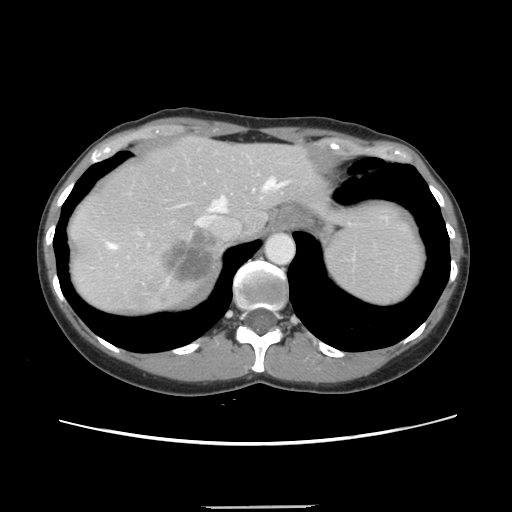 CT image. 512x512. Abdomen.

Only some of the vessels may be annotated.
Hepatic vessel = region(174, 203, 190, 207); region(139, 233, 141, 234); region(209, 197, 225, 212); region(252, 189, 253, 191); region(196, 218, 201, 224); region(263, 178, 282, 190); region(105, 241, 117, 248).
Liver tumor = region(167, 246, 214, 282).